CT slice. Slice index 471. Liver. 512x512.

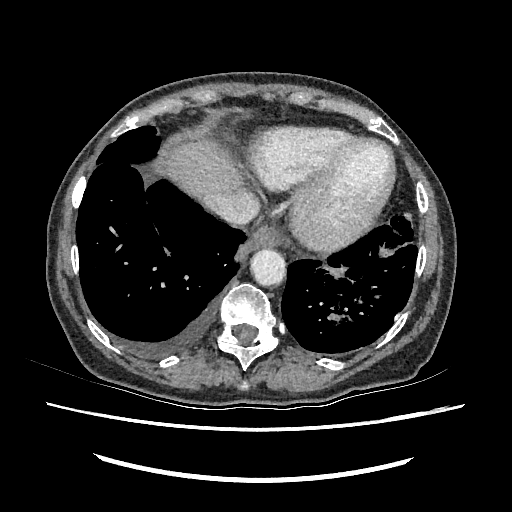 liver:
  - x1=166, y1=140, x2=241, y2=200